CT image | Slice 604 of 722 | Image size 512x512 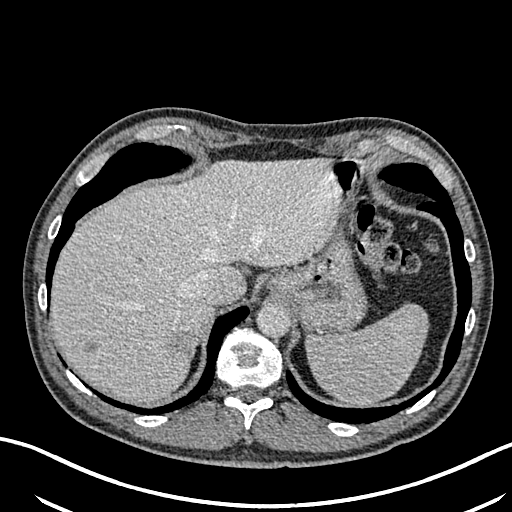 Hepatic lesion = [166,331,190,358], [85,341,95,351].
Liver = [51,157,338,401].